Abdomen | Slice index 358 | Computed tomography 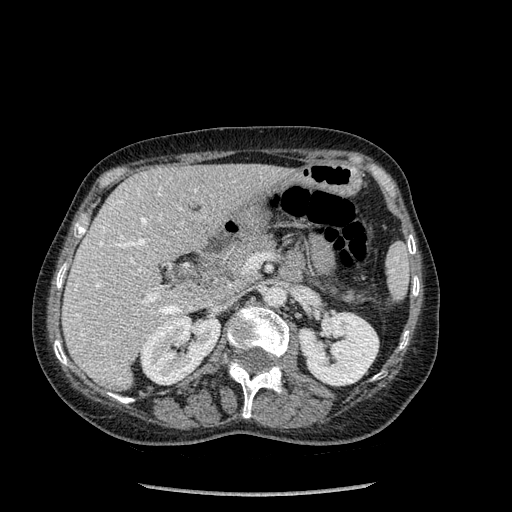 Annotated regions:
- bone: {"x1": 229, "y1": 361, "x2": 281, "y2": 418}, {"x1": 56, "y1": 263, "x2": 67, "y2": 288}, {"x1": 399, "y1": 331, "x2": 408, "y2": 349}, {"x1": 407, "y1": 235, "x2": 415, "y2": 254}, {"x1": 412, "y1": 276, "x2": 419, "y2": 296}, {"x1": 227, "y1": 306, "x2": 289, "y2": 359}, {"x1": 108, "y1": 392, "x2": 133, "y2": 403}, {"x1": 54, "y1": 340, "x2": 66, "y2": 365}
- kidney: {"x1": 299, "y1": 313, "x2": 378, "y2": 385}, {"x1": 141, "y1": 316, "x2": 220, "y2": 384}
- liver: {"x1": 61, "y1": 164, "x2": 296, "y2": 391}